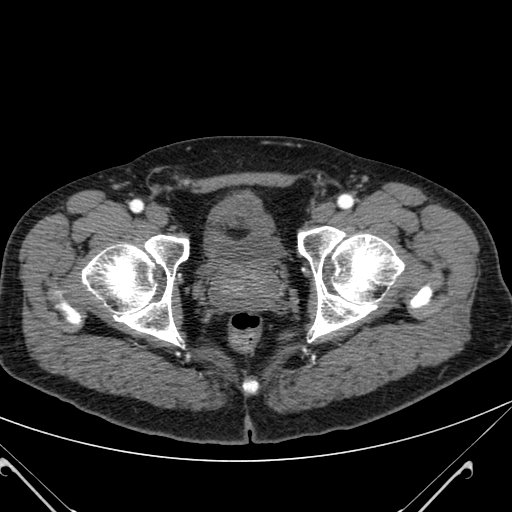 Pelvis. CT. Urinary bladder: bbox(207, 191, 280, 265).